Image size 39x45. Hippocampus. Image width 39 mm. Slice 17 of 40. Magnetic resonance.
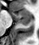
<segmentation>
  <posterior_hippocampus>18 21 30 24</posterior_hippocampus>
  <anterior_hippocampus>11 10 31 20</anterior_hippocampus>
</segmentation>